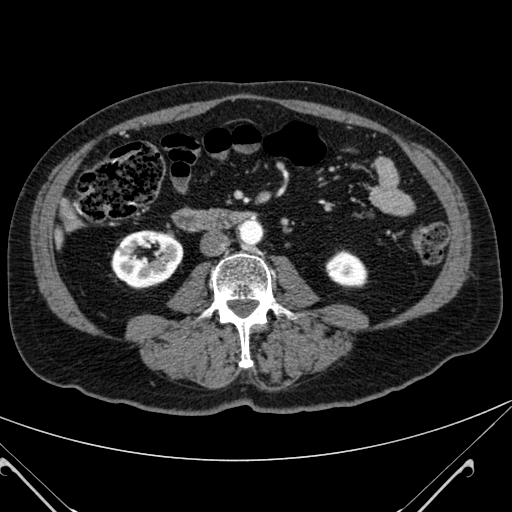 CT. Abdomen.

Annotated regions:
- kidney: 113, 231, 182, 286; 327, 253, 365, 284